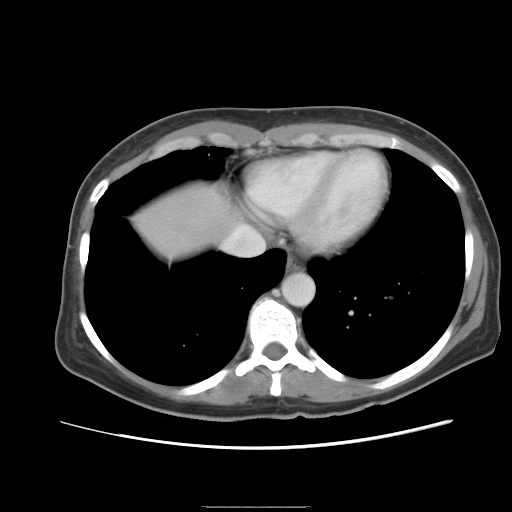 Liver, CT scan slice
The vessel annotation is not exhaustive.
The hepatic vessel is at (left=222, top=225, right=263, bottom=255).